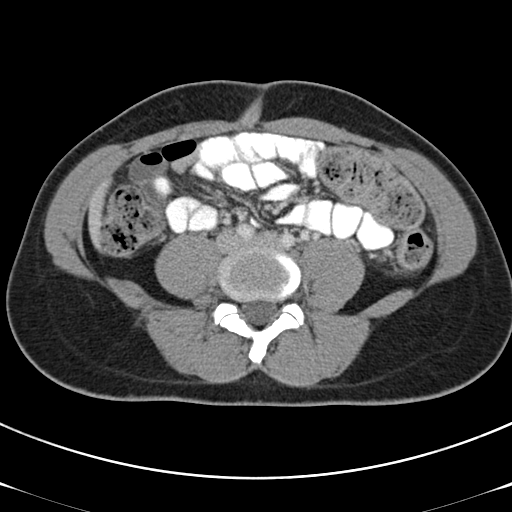
CT slice. * colon tumor: bbox(398, 236, 433, 270)